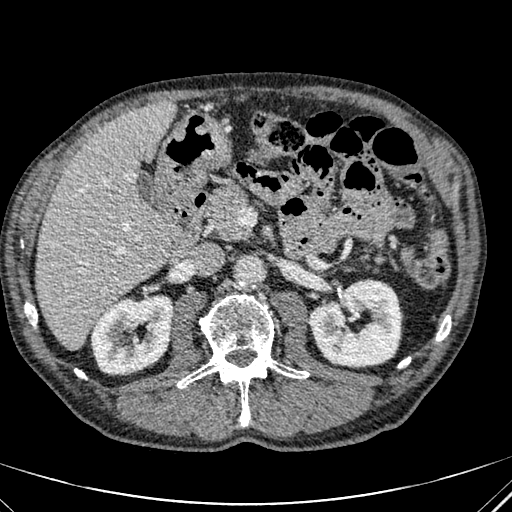 Computed tomography.
The liver lies within <box>36,100,175,349</box>. 2 kidney regions appear at <box>92,297,171,373</box>, <box>310,281,400,365</box>.